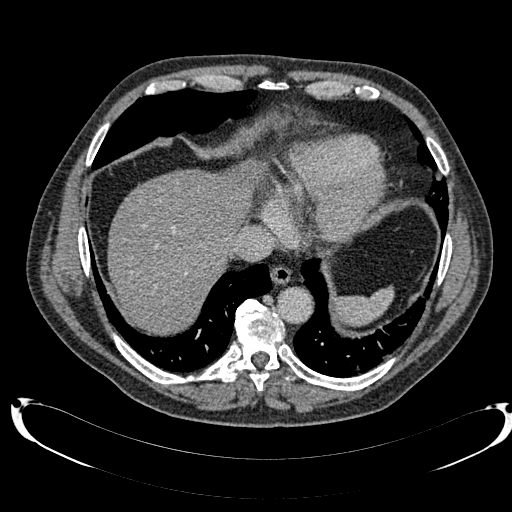

CT image. The liver lies within 107:159:266:334.